Field of view 240 mm wide, 1.00 mm slice spacing, 240x240 px, Brain
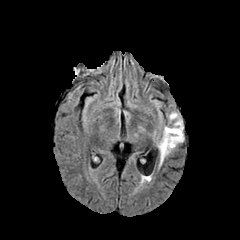
FLAIR MRI.
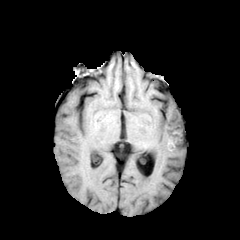
T1-weighted magnetic resonance.
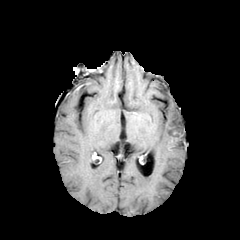
Post-contrast T1-weighted MR image.
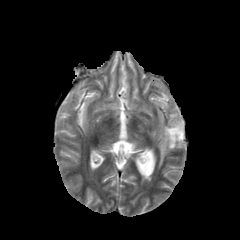
T2-weighted MR image.
edema: x1=157, y1=111, x2=184, y2=164